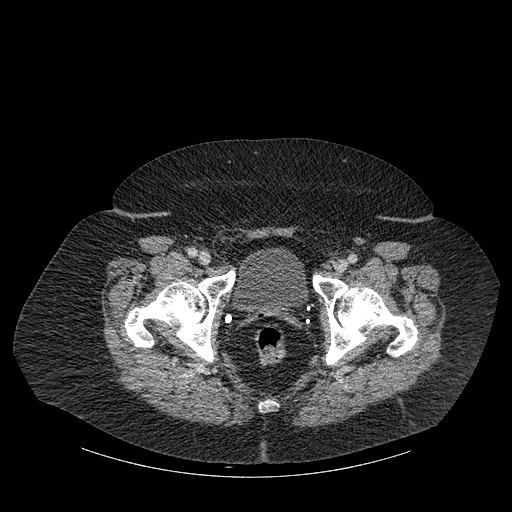
Image size 512x512 | Pelvis | CT
Annotated regions:
- urinary bladder: (232,247,308,322)
- bone: (313,275,417,364), (259,401,276,409), (125,270,235,361)